240x240 px. Slice 86/155.
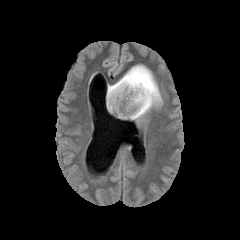
FLAIR MRI.
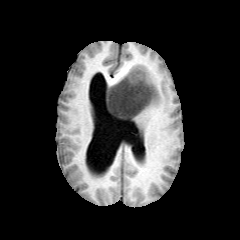
T1-weighted MRI of the same slice.
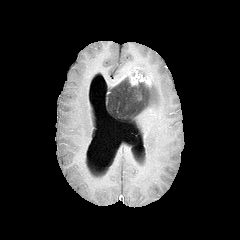
Post-contrast T1-weighted MR.
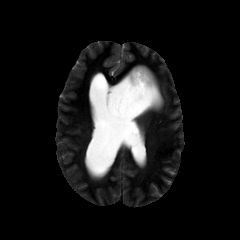
Same slice, T2-weighted MR image.
enhancing_tumor:
  - 111 66 153 87
edema:
  - 125 62 165 121
non-enhancing_tumor_core:
  - 106 78 155 121